Brain.
FLAIR MR.
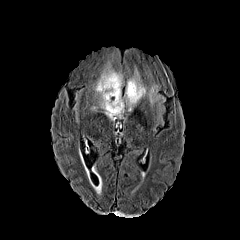
T1-weighted MRI.
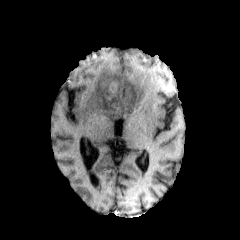
Post-contrast T1-weighted MRI.
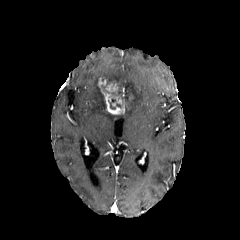
T2-weighted MRI.
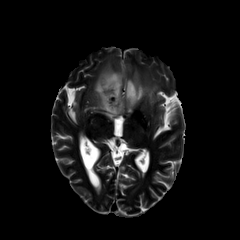
Findings:
- edema: <bbox>91, 79, 123, 121</bbox>, <bbox>100, 61, 124, 86</bbox>, <bbox>124, 68, 165, 124</bbox>
- enhancing tumor: <bbox>98, 77, 124, 114</bbox>
- non-enhancing tumor core: <bbox>112, 89, 123, 99</bbox>